CT scan slice | Pelvis

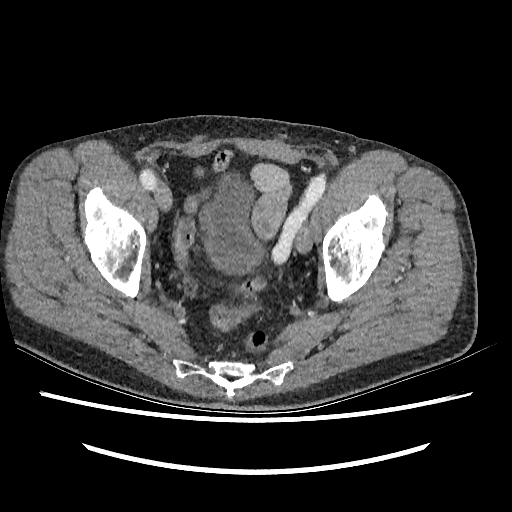

Urinary bladder — <bbox>201, 178, 264, 273</bbox>.